240x240 px. Slice 82/155. Brain.
FLAIR MR.
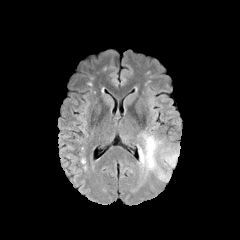
T1-weighted magnetic resonance.
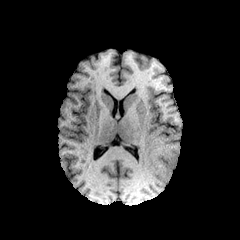
Post-contrast T1-weighted MR.
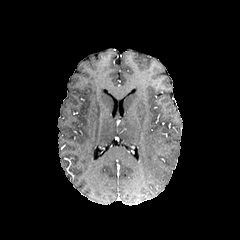
T2-weighted magnetic resonance.
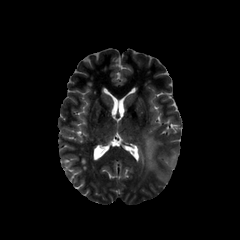
Edema: rect(165, 154, 178, 166); rect(137, 134, 156, 174); rect(159, 172, 170, 181).